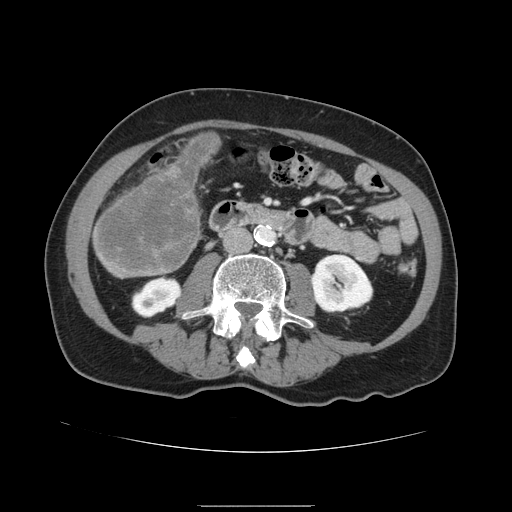 Liver, Computed tomography
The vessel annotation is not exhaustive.
liver_tumor:
  - l=97, t=137, r=216, b=273